512x512, Computed tomography

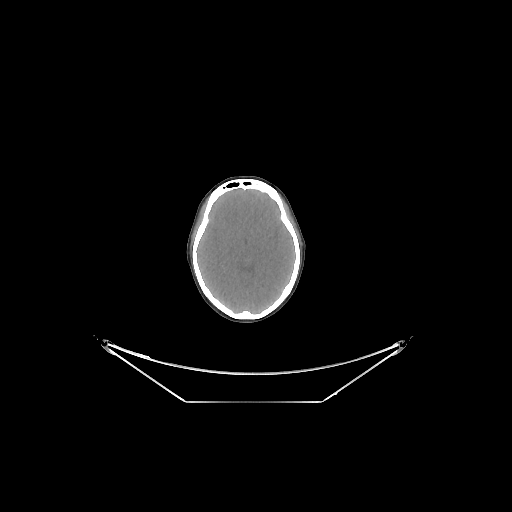

brain: box(196, 188, 295, 314)